CT | Slice 101 of 841 | Pelvis

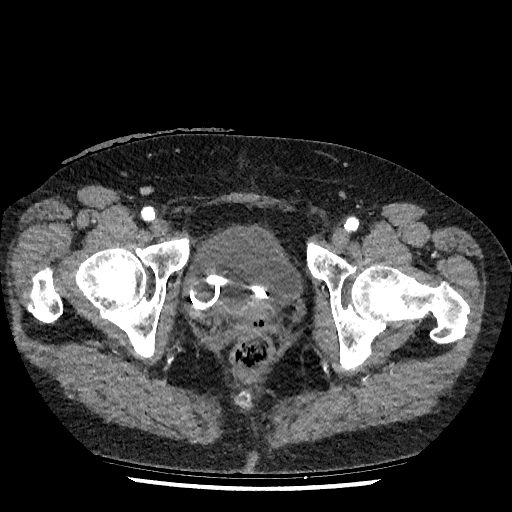
Urinary bladder: bounding box bbox=[185, 224, 296, 325]; bbox=[199, 289, 209, 300].